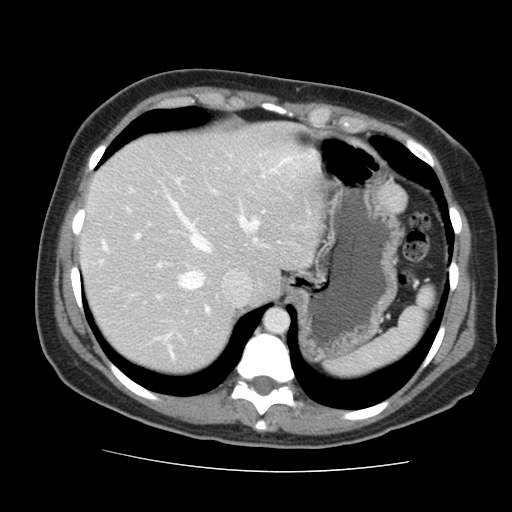

CT image
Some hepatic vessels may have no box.
Most prominent 15 of 16 hepatic vessel regions = 176, 180, 178, 183; 211, 190, 215, 192; 126, 208, 128, 210; 239, 217, 257, 231; 135, 234, 139, 238; 168, 346, 172, 356; 179, 272, 202, 289; 103, 242, 105, 249; 206, 308, 208, 311; 158, 264, 160, 267; 253, 239, 255, 242; 164, 336, 168, 339; 278, 157, 294, 165; 270, 168, 276, 172; 262, 175, 263, 177.